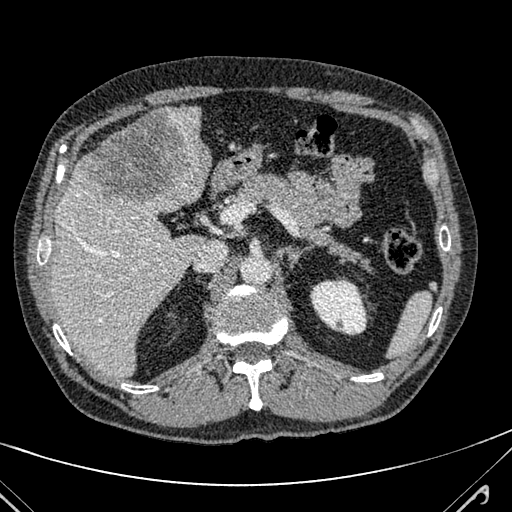
Image size 512x512; CT image

Annotated regions:
* focal liver lesion: left=77, top=109, right=209, bottom=202
* liver: left=51, top=161, right=201, bottom=376; left=167, top=105, right=200, bottom=136